Slice 8/20. 320x320 px.
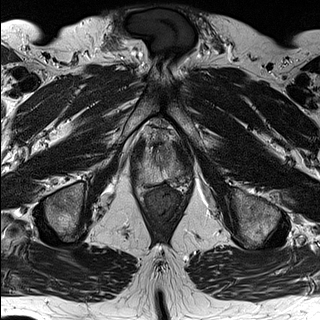
T2-weighted magnetic resonance.
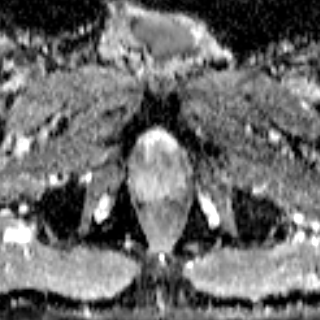
Same slice, ADC MR.
The prostate peripheral zone lies within 139, 150, 182, 185. The prostate transition zone is located at 150, 144, 176, 167.